CT image. Slice 33 of 168.
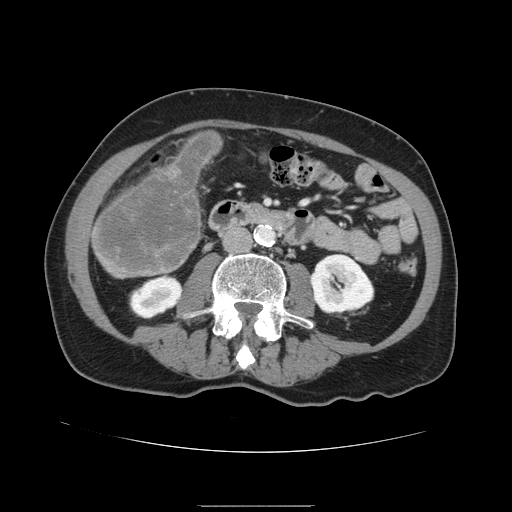

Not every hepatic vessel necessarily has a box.
liver_tumor:
  - left=95, top=134, right=218, bottom=273